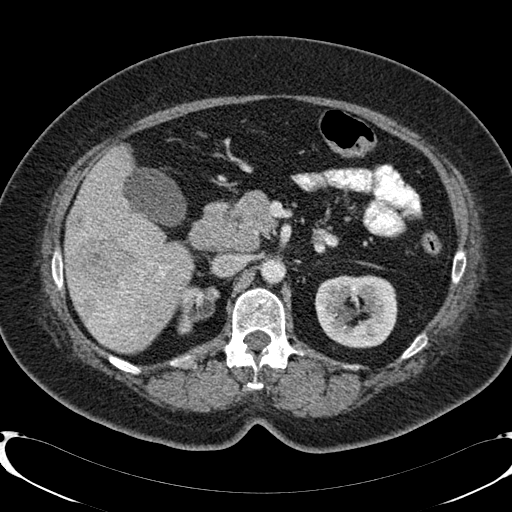
CT scan slice. 2 kidney regions are located at 316:276:396:346, 180:289:210:331. 3 focal liver lesion regions are bounded by 76:236:134:289, 82:295:94:314, 76:218:83:225. The liver is bounded by 66:147:192:352.